Image size 512x512 | CT scan slice
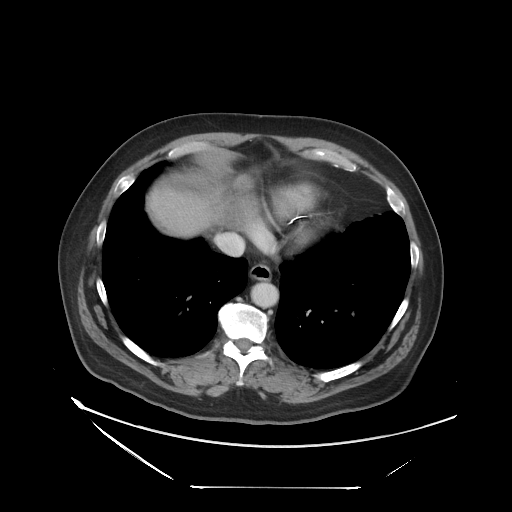

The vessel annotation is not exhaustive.
hepatic_vessel:
  - {"x1": 222, "y1": 235, "x2": 231, "y2": 236}